FLAIR magnetic resonance.
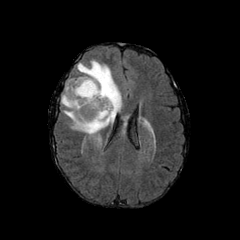
T1-weighted MR.
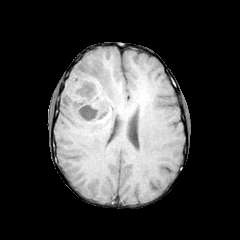
Post-contrast T1-weighted MR.
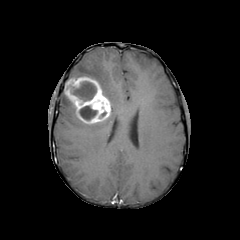
T2-weighted MRI.
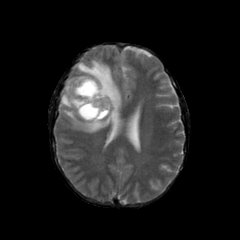
240x240, Brain
2 non-enhancing tumor core regions are located at [72,81,96,101], [79,105,97,120]. The enhancing tumor is at [64,76,110,123]. The edema appears at [61,60,122,134].